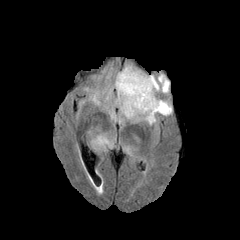
FLAIR MRI.
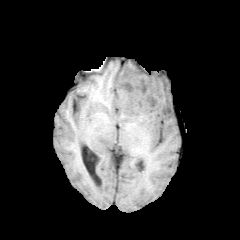
T1-weighted magnetic resonance of the same slice.
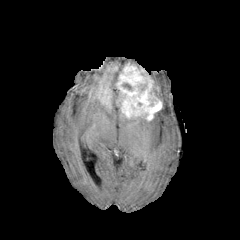
Post-contrast T1-weighted MRI.
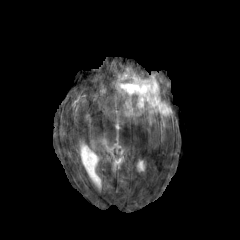
T2-weighted magnetic resonance of the same slice.
Brain
2 enhancing tumor regions appear at [115,63,162,120], [101,86,111,109]. The non-enhancing tumor core is at [122,83,133,91]. 2 edema regions are located at [94,134,113,151], [89,70,172,125].